240x240 px. Slice 91 of 155.
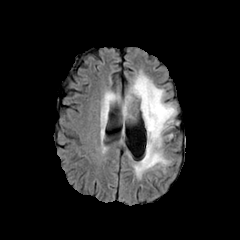
FLAIR MR.
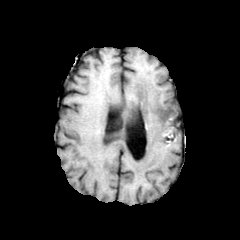
T1-weighted MRI of the same slice.
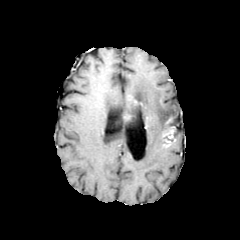
Post-contrast T1-weighted magnetic resonance.
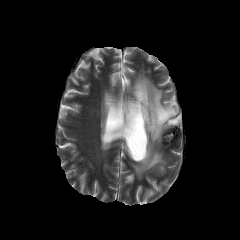
T2-weighted MR.
Edema at left=117, top=72, right=177, bottom=178; left=101, top=94, right=115, bottom=135.
Non-enhancing tumor core at left=125, top=98, right=151, bottom=126; left=158, top=108, right=172, bottom=118.